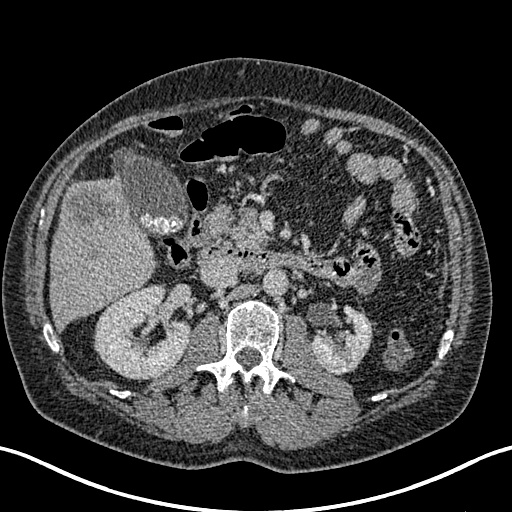

Computed tomography

kidney:
  - [312,307,370,373]
  - [96,286,189,378]
liver:
  - [92,178,123,203]
  - [49,184,155,329]
hepatic_lesion:
  - [65,182,124,227]